CT image 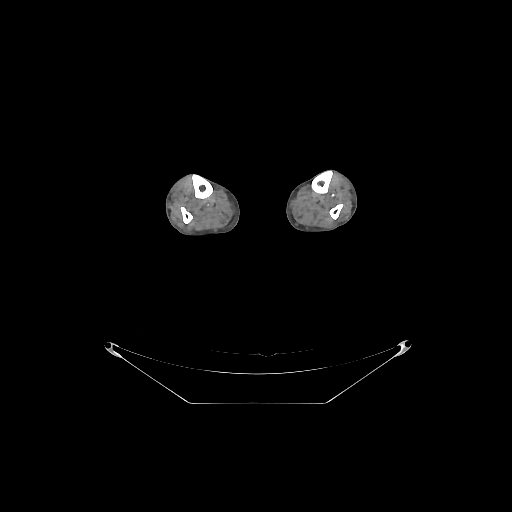 <segmentation>
  <bone>(312,171,332,193), (329,204,342,219), (192,174,212,198), (181,207,192,223)</bone>
</segmentation>